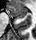

MR. Medial temporal lobe.
{"anterior_hippocampus": ["(x1=8, y1=6, x2=27, y2=18)"]}